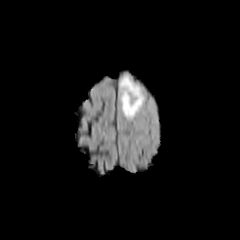
FLAIR MRI.
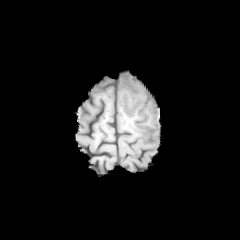
T1-weighted MR image.
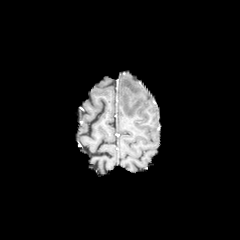
Post-contrast T1-weighted magnetic resonance.
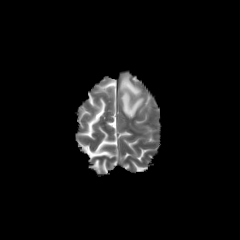
T2-weighted MR of the same slice.
240x240 px
The edema is bounded by bbox(120, 74, 144, 117).